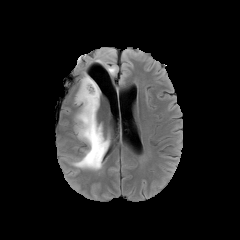
FLAIR MRI.
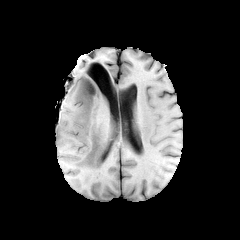
T1-weighted MR image of the same slice.
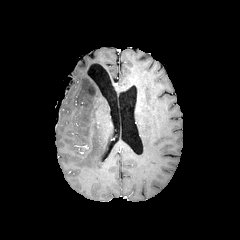
Post-contrast T1-weighted MRI.
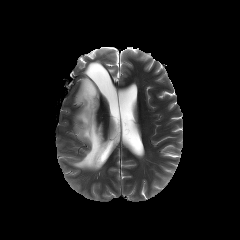
T2-weighted MRI.
Brain
Edema = 96:58:116:75, 71:75:109:169.
Non-enhancing tumor core = 85:81:93:93.